Slice 163 of 424 | CT scan slice 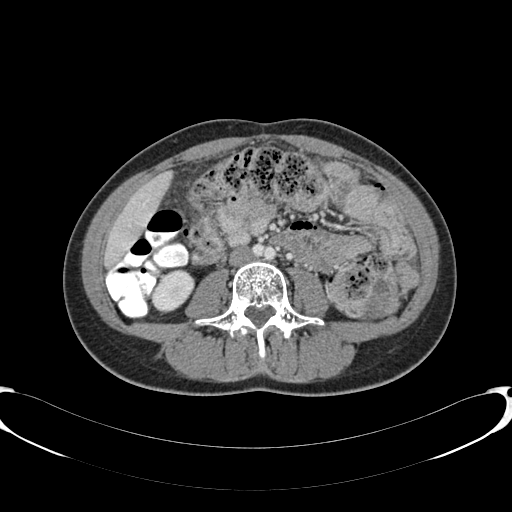
Liver at box(105, 172, 171, 267).
Kidney at box(153, 271, 192, 309).